Slice 310/826; CT slice; Abdomen; Image width 381 mm 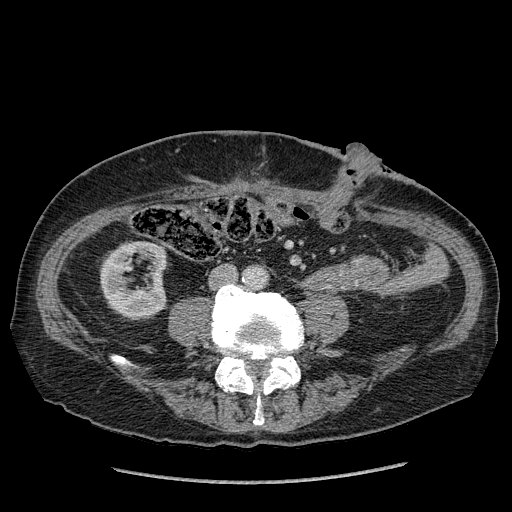

The kidney appears at box=[101, 242, 165, 318].